CT image, Abdomen, Image size 512x512
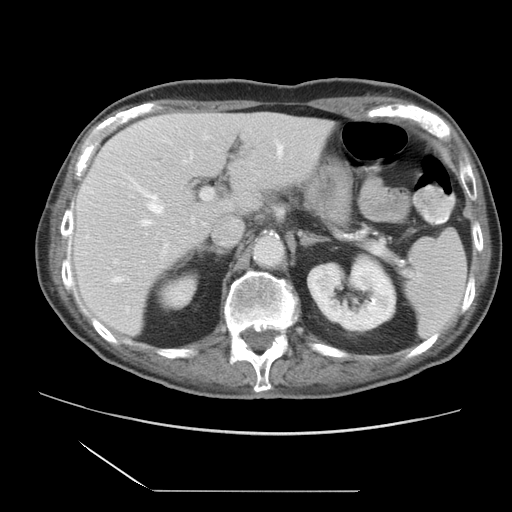

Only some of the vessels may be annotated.
Hepatic vessel at (139,219,153,226), (192,219,194,220), (204,136,208,138), (275,140,283,156), (184,160,186,161), (201,189,213,200), (128,279,129,282), (128,176,164,214), (112,277,122,282), (191,152,192,157).